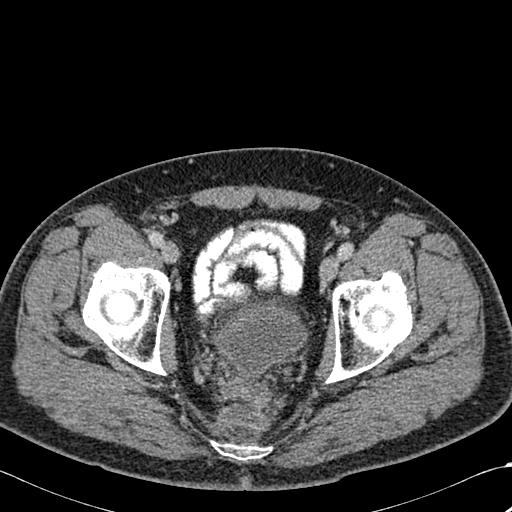

Computed tomography, 512x512

3 bone regions appear at x1=83 y1=261 x2=169 y2=375, x1=215 y1=444 x2=265 y2=459, x1=326 y1=271 x2=412 y2=382.